Slice 102/155
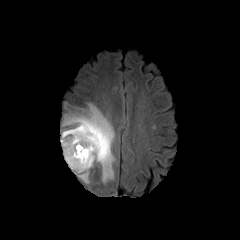
FLAIR MR image.
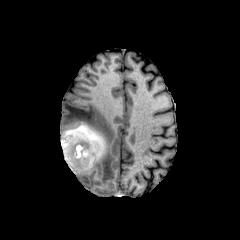
T1-weighted MR of the same slice.
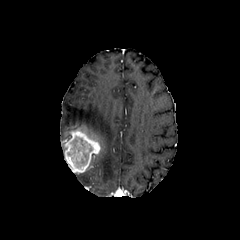
Same slice, post-contrast T1-weighted magnetic resonance.
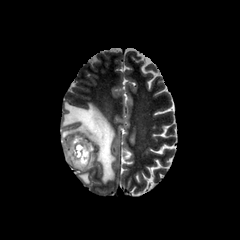
Same slice, T2-weighted MR image.
Edema — 63:103:114:182.
Non-enhancing tumor core — 66:136:92:168, 63:123:105:157, 84:153:96:172, 61:140:68:153.
Enhancing tumor — 65:132:99:172.